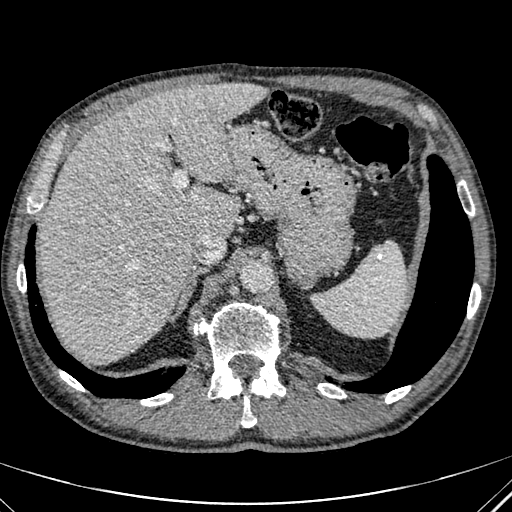 CT; 512x512

liver: <bbox>41, 83, 268, 362</bbox>